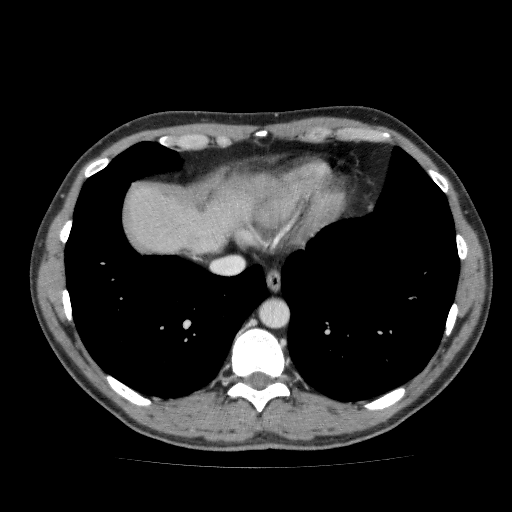

Liver, CT slice, Image size 512x512
Liver — [122, 183, 251, 252].